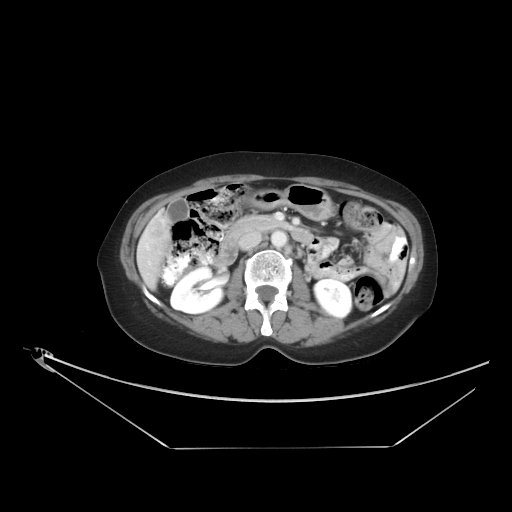
Liver; CT scan slice
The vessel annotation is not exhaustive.
Liver tumor = <box>147,216,167,247</box>.